Field of view 240x240 mm | Brain
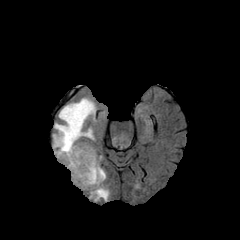
FLAIR MR.
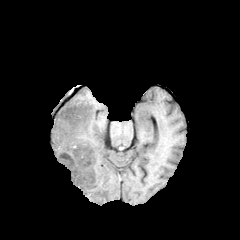
Same slice, T1-weighted magnetic resonance.
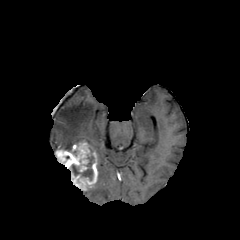
Post-contrast T1-weighted MRI.
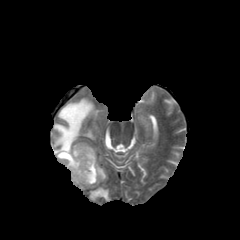
T2-weighted MR of the same slice.
The enhancing tumor appears at bbox(55, 142, 98, 190). 2 edema regions are located at bbox(89, 163, 110, 200); bbox(53, 97, 96, 149). The non-enhancing tumor core appears at bbox(82, 157, 93, 179).